Slice 103 of 155, Field of view 240x240 mm, Image size 240x240
FLAIR MR image.
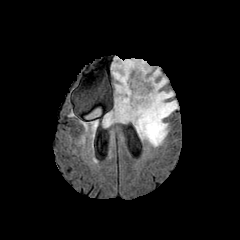
T1-weighted MRI.
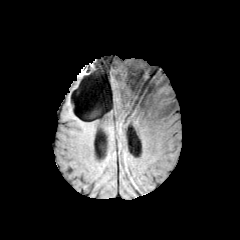
Post-contrast T1-weighted MR image.
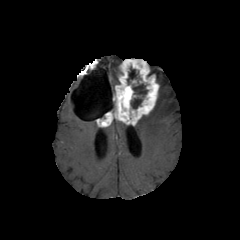
T2-weighted MR image.
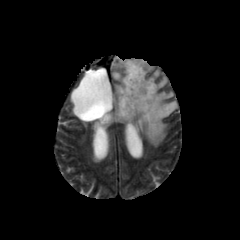
Segmented structures:
- edema: box(151, 68, 160, 79); box(86, 108, 101, 119); box(111, 58, 122, 80); box(134, 77, 178, 146)
- enhancing tumor: box(96, 58, 159, 125)
- non-enhancing tumor core: box(130, 82, 147, 108); box(127, 68, 138, 84)